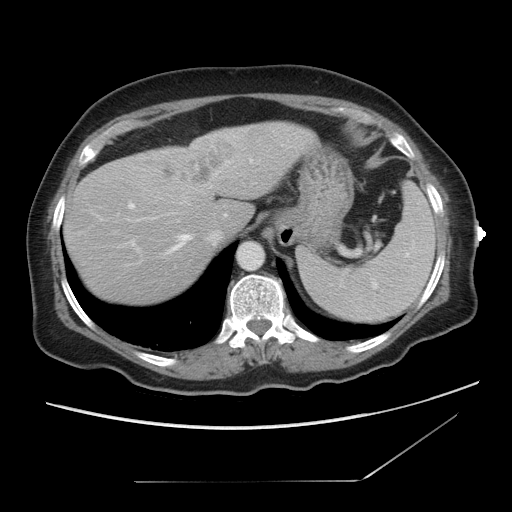
CT scan slice | 512x512 px | Abdomen
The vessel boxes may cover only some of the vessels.
Hepatic vessel: (x1=131, y1=205, x2=133, y2=208), (x1=217, y1=231, x2=221, y2=234), (x1=170, y1=235, x2=190, y2=252).
Liver tumor: (x1=164, y1=144, x2=227, y2=182).